Slice index 85, Field of view 240x240 mm, Image size 240x240
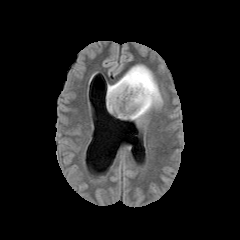
FLAIR MR image.
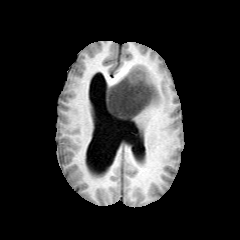
T1-weighted magnetic resonance.
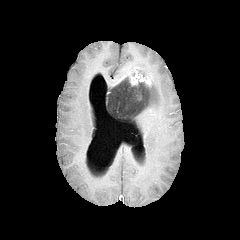
Post-contrast T1-weighted magnetic resonance.
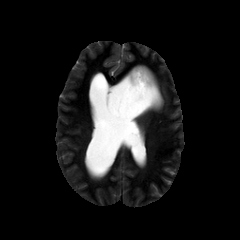
T2-weighted MR.
enhancing_tumor:
  - 111,66,153,87
non-enhancing_tumor_core:
  - 106,78,155,121
edema:
  - 125,62,165,121